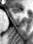 MR image, Medial temporal lobe

The anterior hippocampus is at x1=11 y1=7 x2=20 y2=12.